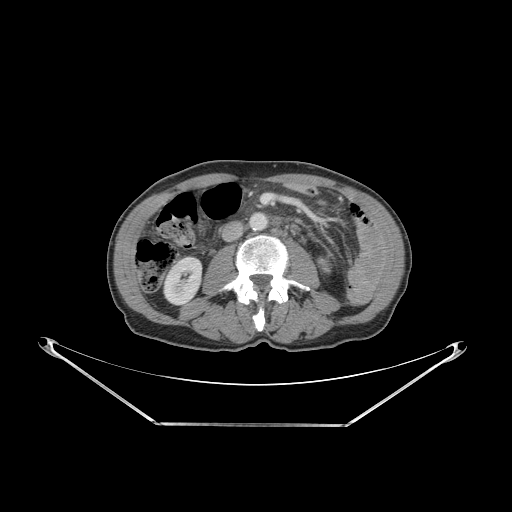

CT | 512x512
Bone: bounding box <bbox>223, 236, 308, 330</bbox>.
Kidney: bounding box <bbox>164, 257, 201, 304</bbox>.